FLAIR MR image.
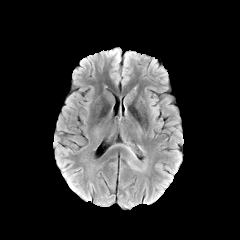
T1-weighted magnetic resonance.
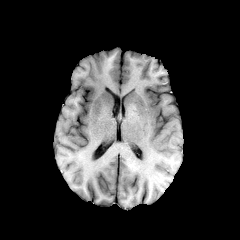
Post-contrast T1-weighted magnetic resonance.
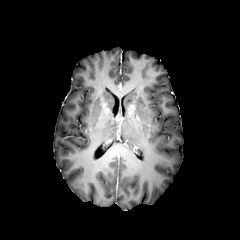
T2-weighted MR image.
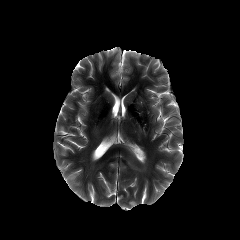
non-enhancing_tumor_core:
  - box=[124, 144, 137, 157]
edema:
  - box=[127, 156, 138, 170]
  - box=[151, 105, 159, 115]